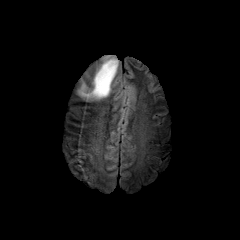
FLAIR MR.
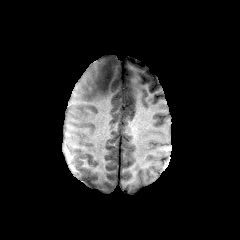
T1-weighted MR image.
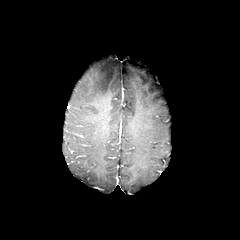
Post-contrast T1-weighted MR image.
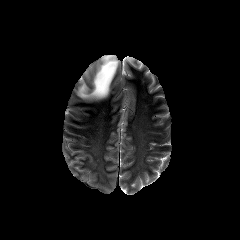
Same slice, T2-weighted magnetic resonance.
Head
Edema at x1=79, y1=55, x2=118, y2=98.